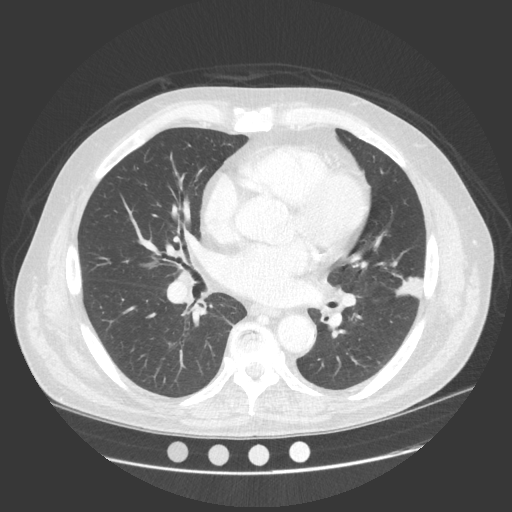
Computed tomography; Image size 512x512
<segmentation>
  <lung_tumor>394:276:423:298</lung_tumor>
</segmentation>